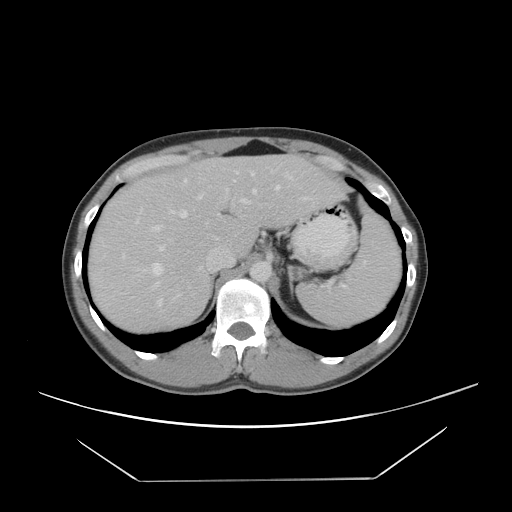

CT scan slice. Liver.
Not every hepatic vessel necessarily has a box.
<segmentation partial="true">
  <hepatic_vessel shown="15" total="20">198, 193, 203, 198; 122, 254, 125, 257; 169, 210, 173, 213; 136, 209, 141, 222; 252, 189, 255, 192; 304, 198, 310, 199; 153, 282, 159, 286; 181, 210, 186, 217; 276, 185, 279, 188; 240, 198, 250, 203; 285, 172, 292, 179; 175, 294, 181, 297; 151, 225, 163, 231; 157, 299, 162, 305; 152, 263, 162, 275</hepatic_vessel>
</segmentation>